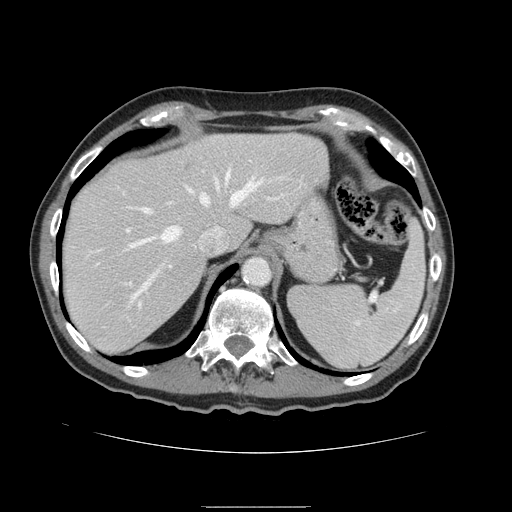

Computed tomography. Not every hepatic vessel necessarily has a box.
13 hepatic vessel regions appear at region(157, 226, 180, 241); region(127, 228, 130, 230); region(226, 171, 229, 181); region(268, 197, 272, 198); region(131, 278, 151, 299); region(199, 225, 228, 252); region(168, 264, 171, 266); region(142, 208, 151, 212); region(216, 179, 219, 187); region(187, 187, 191, 191); region(128, 238, 150, 247); region(200, 193, 209, 204); region(231, 178, 265, 205).